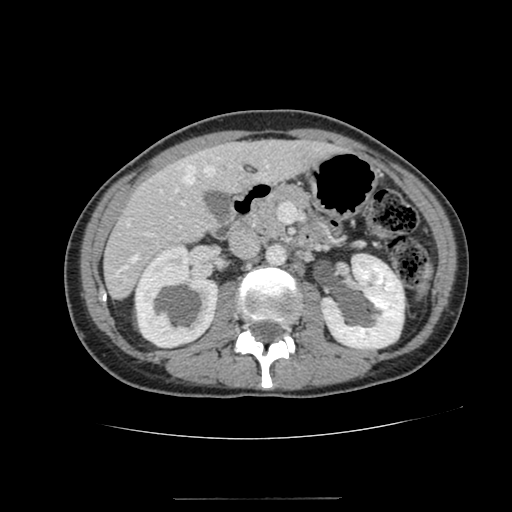 CT slice, Liver, 512x512

2 kidney regions are located at box(322, 254, 404, 348); box(136, 247, 217, 347). The liver appears at box(104, 139, 337, 297).